Slice 61/112 | Field of view 395x395 mm | CT scan slice
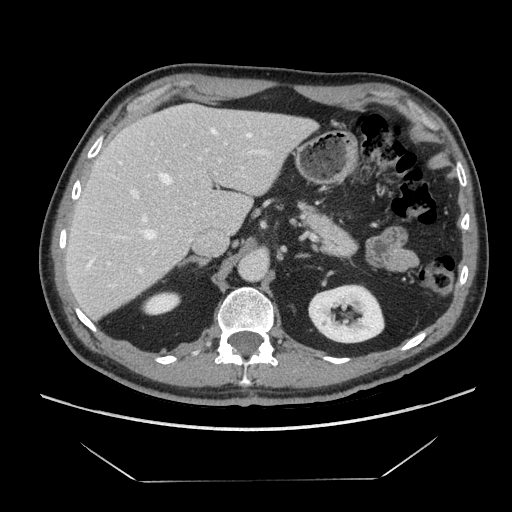 pancreas: 301:204:355:255